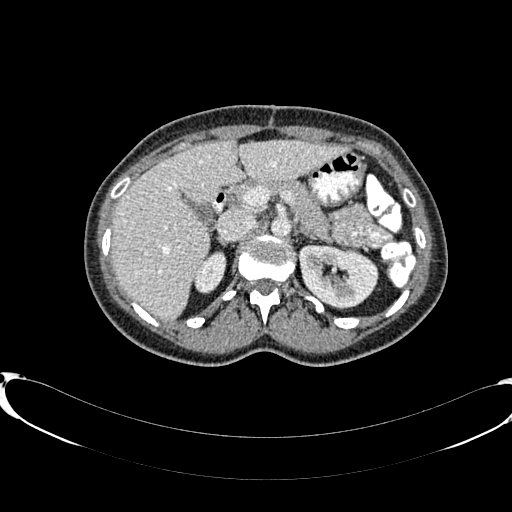
512x512 px, CT slice

Liver = x1=111, y1=141, x2=348, y2=319.
Kidney = x1=197, y1=255, x2=223, y2=290; x1=300, y1=246, x2=376, y2=306.